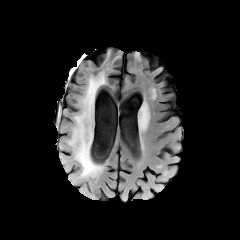
FLAIR MR.
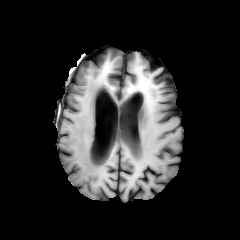
T1-weighted MR image.
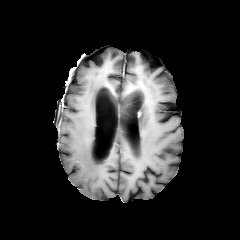
Post-contrast T1-weighted magnetic resonance.
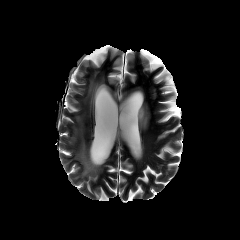
T2-weighted MR image.
Brain
Segmented structures:
• edema: rect(72, 138, 103, 179); rect(83, 77, 104, 117); rect(68, 112, 86, 145)